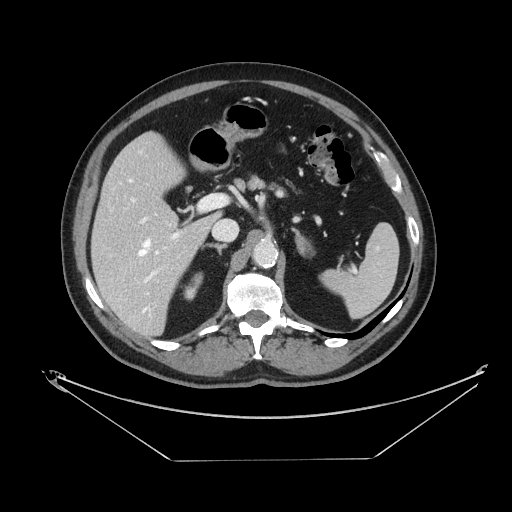 512x512 px. CT.
pancreas:
  - left=263, top=181, right=281, bottom=190
  - left=235, top=174, right=264, bottom=192
pancreatic_tumor:
  - left=256, top=179, right=266, bottom=189